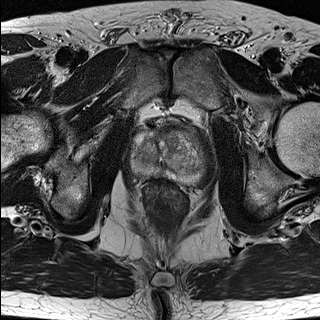
T2-weighted MR image.
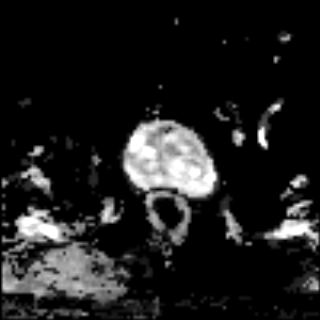
ADC MR image.
Prostate; Image size 320x320
Segmented structures:
• prostate peripheral zone: (127, 153, 209, 186)
• prostate transition zone: (129, 127, 209, 173)